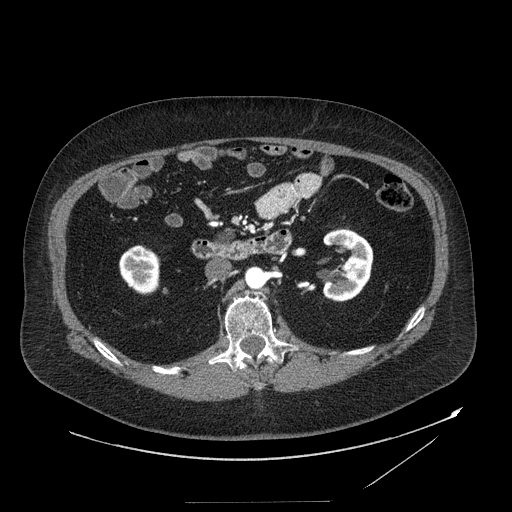
512x512 px | CT
The pancreatic tumor lies within [219,231,232,243]. The pancreas is at [213,229,235,248].